Liver, Slice 296 of 781, CT image 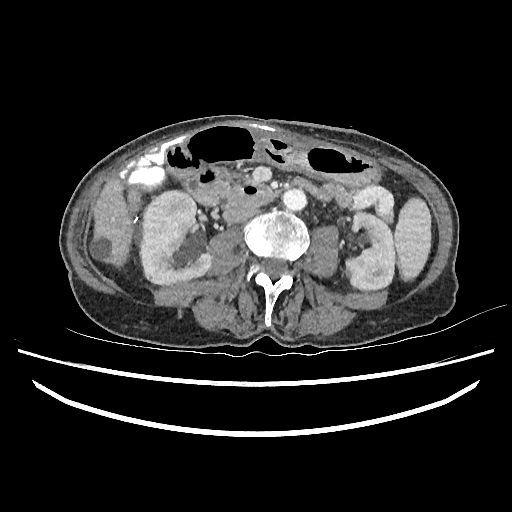

The hepatic lesion is located at left=90, top=239, right=111, bottom=259. 2 kidney regions are located at left=140, top=191, right=211, bottom=284; left=346, top=213, right=394, bottom=289. The liver appears at left=90, top=179, right=141, bottom=266.